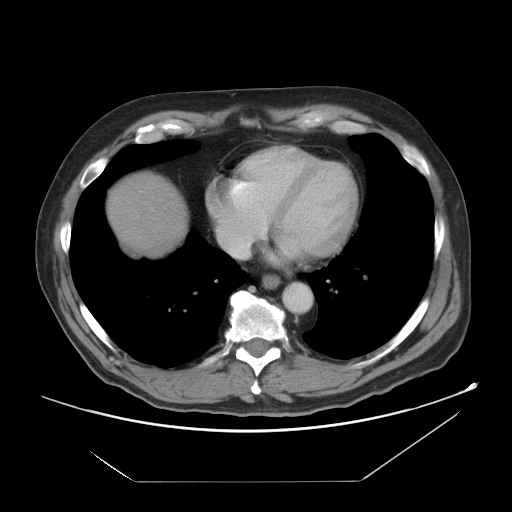
Computed tomography

The liver appears at <box>107,173,186,255</box>.